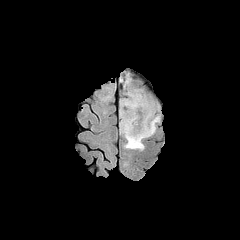
FLAIR magnetic resonance.
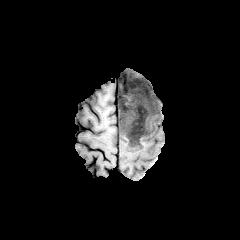
T1-weighted MRI.
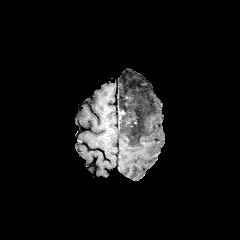
Post-contrast T1-weighted magnetic resonance.
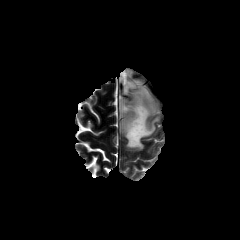
T2-weighted magnetic resonance.
edema: (124, 74, 137, 89), (119, 88, 160, 150) | non-enhancing tumor core: (127, 83, 140, 98), (119, 98, 157, 149)